Computed tomography, Slice 527/689, Thorax
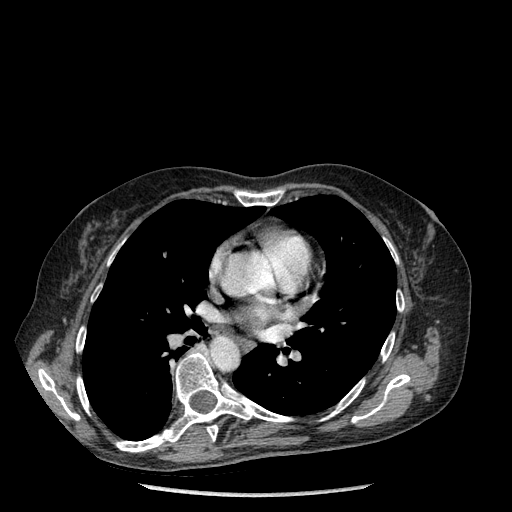

Lung: x1=233 y1=195 x2=396 y2=415, x1=82 y1=200 x2=263 y2=440.
Bone: x1=76 y1=377 x2=89 y2=414, x1=351 y1=373 x2=410 y2=422, x1=381 y1=332 x2=394 y2=361, x1=107 y1=240 x2=124 y2=265, x1=38 y1=368 x2=80 y2=420, x1=206 y1=425 x2=218 y2=441, x1=383 y1=237 x2=398 y2=263, x1=396 y1=290 x2=404 y2=311, x1=321 y1=379 x2=364 y2=420, x1=234 y1=189 x2=283 y2=206, x1=76 y1=326 x2=85 y2=351, x1=115 y1=350 x2=293 y2=452.